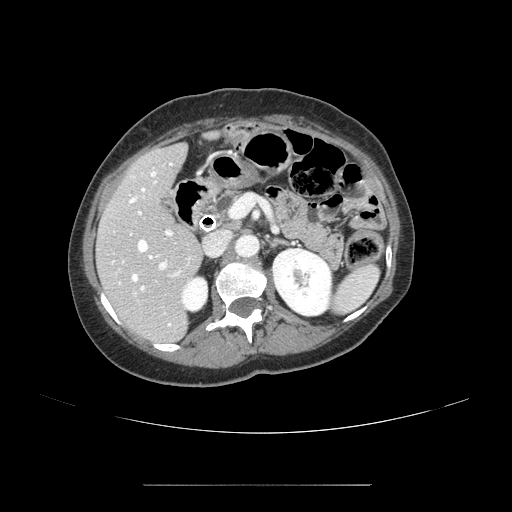 CT slice
The pancreas is at l=213, t=192, r=239, b=221.